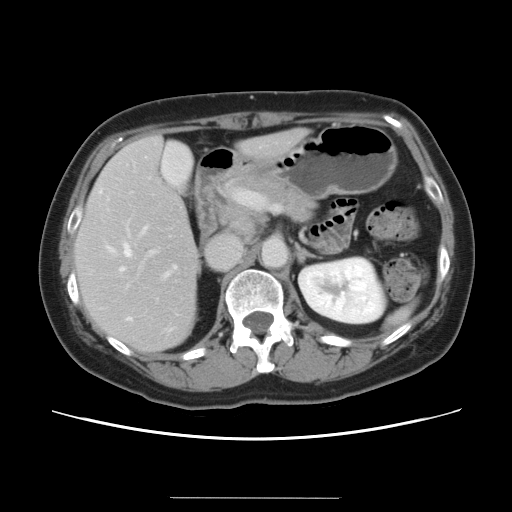

512x512 px | Liver | CT slice
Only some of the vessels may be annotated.
• hepatic vessel: [126,317,131,320], [124,245,130,256], [126,221,128,225], [99,191,101,193], [130,192,131,193], [168,329,172,330], [164,272,170,277], [173,266,175,269], [119,268,124,271], [107,248,114,252], [141,226,147,233], [149,250,156,255]
• liver tumor: [233,217,253,231]